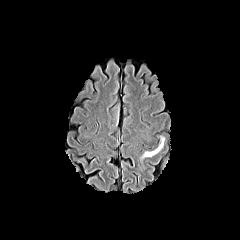
FLAIR MR.
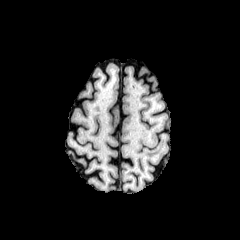
T1-weighted MR of the same slice.
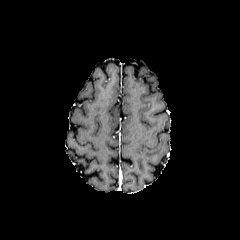
Post-contrast T1-weighted MR image.
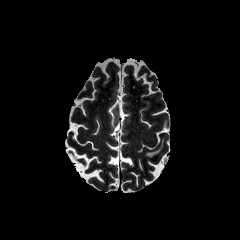
T2-weighted MR of the same slice.
Brain
The edema is at (139, 137, 163, 158).